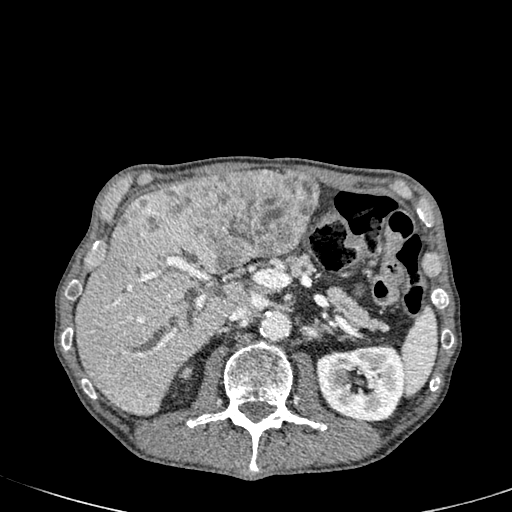

512x512, CT scan slice
Focal liver lesion = [120,216,126,224], [148,218,156,230], [164,170,318,271].
Liver = [75,190,244,415].
Kidney = [318,347,406,420].